Head
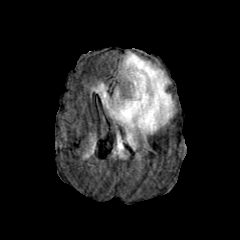
FLAIR MR image.
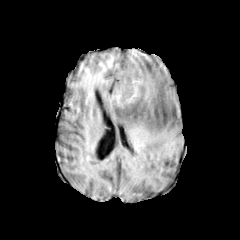
Same slice, T1-weighted MR image.
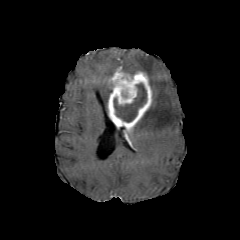
Post-contrast T1-weighted MRI.
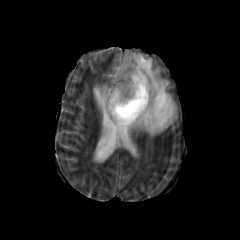
T2-weighted magnetic resonance.
edema: x1=92 y1=83 x2=108 y2=109, x1=116 y1=133 x2=123 y2=150, x1=118 y1=51 x2=173 y2=134 | enhancing tumor: x1=108 y1=66 x2=152 y2=130 | non-enhancing tumor core: x1=113 y1=83 x2=146 y2=122